Slice index 56, CT scan slice, Abdomen 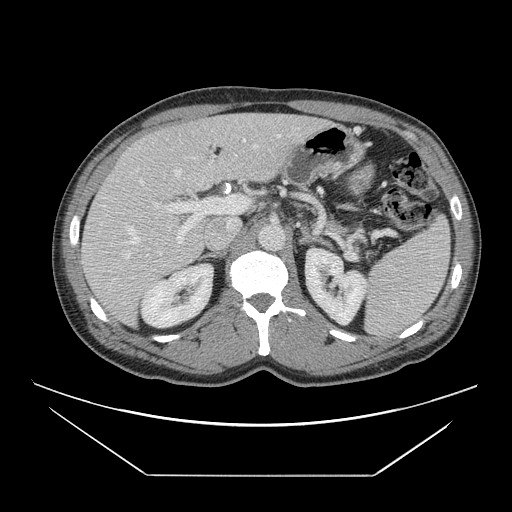

pancreas: [x1=330, y1=222, x2=348, y2=235]